Field of view 330 mm wide, 0.70 mm slice spacing. CT scan slice. Abdomen. Image size 512x512. 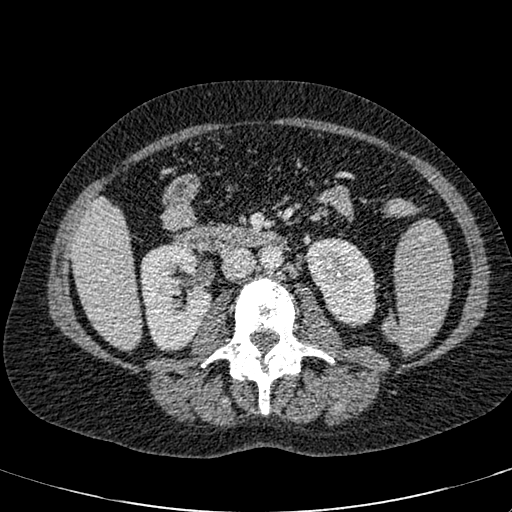

Liver = bbox=[72, 198, 141, 348].
Kidney = bbox=[141, 243, 210, 349]; bbox=[307, 239, 375, 324].